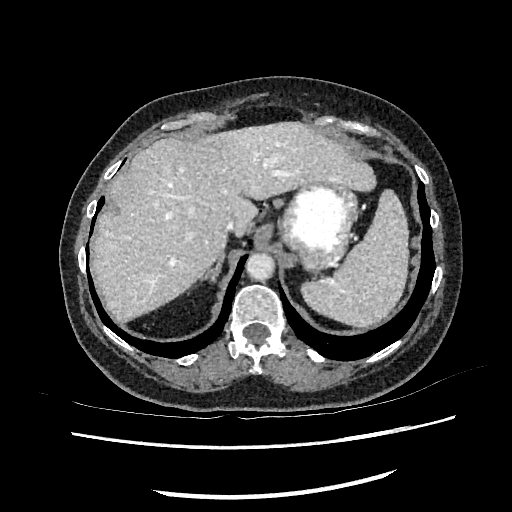

Liver; CT scan slice
Liver at x1=92, y1=123, x2=375, y2=321.